MRI, Medial temporal lobe, Slice 21/38

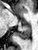
{"posterior_hippocampus": ["[16, 24, 30, 39]"]}